512x512 | Computed tomography | Slice 385 of 630 | Abdomen
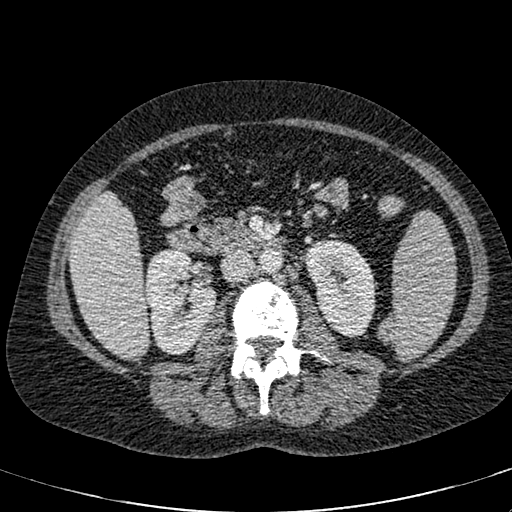 Liver at bbox(70, 194, 147, 357).
Kidney at bbox(145, 247, 215, 354); bbox(305, 241, 374, 336).